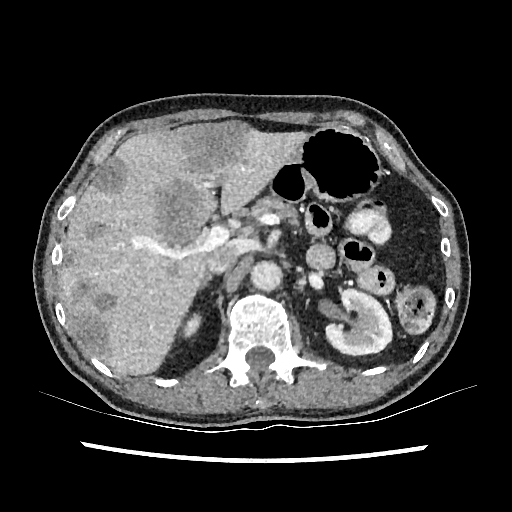 CT scan slice.
The liver is bounded by box=[60, 130, 307, 373]. 9 hepatic lesion regions are bounded by box=[167, 262, 177, 276]; box=[71, 314, 110, 355]; box=[93, 291, 117, 313]; box=[84, 222, 106, 240]; box=[72, 279, 95, 302]; box=[155, 182, 200, 242]; box=[174, 123, 253, 171]; box=[93, 158, 125, 193]; box=[62, 253, 73, 267]. 3 kidney regions are bounded by box=[311, 277, 322, 288]; box=[325, 289, 394, 358]; box=[187, 320, 197, 334].